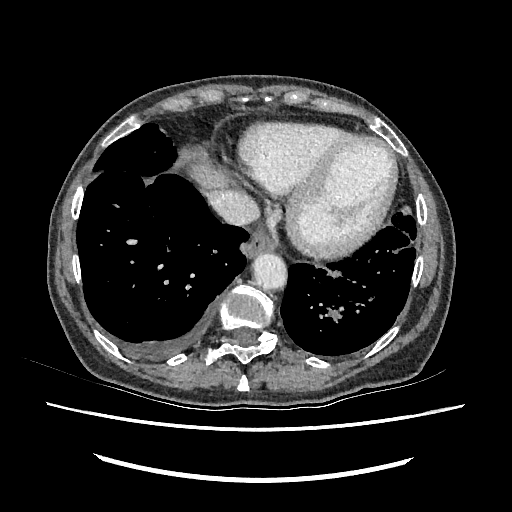

CT image | Abdomen
<segmentation>
  <liver>x1=192 y1=165 x2=226 y2=189</liver>
</segmentation>